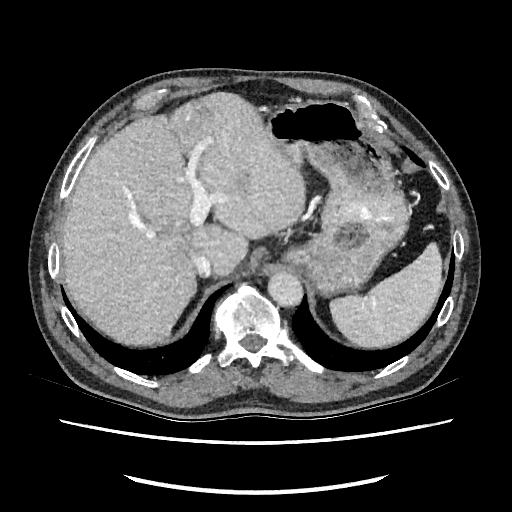 CT scan slice | 512x512 px

hepatic_lesion:
  - <box>181,242,194,260</box>
liver:
  - <box>62,94,303,342</box>